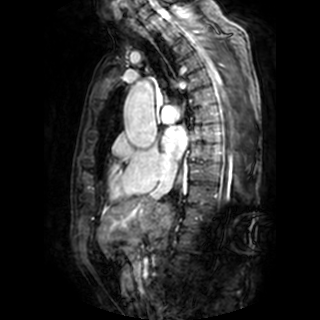
Cardiac; MR
{
  "left_atrium": [
    "l=161, t=126, r=187, b=158"
  ]
}